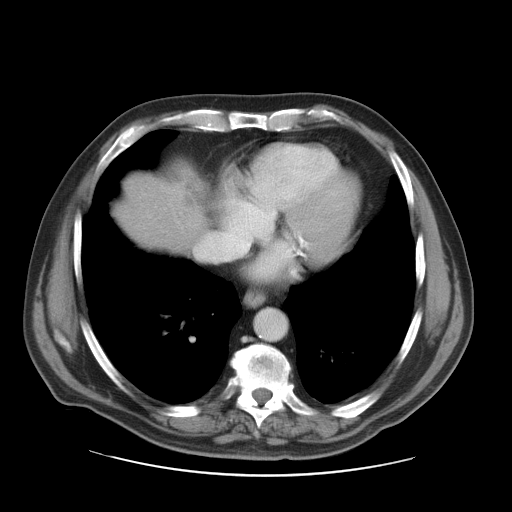

CT scan slice
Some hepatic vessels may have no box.
The liver tumor lies within box=[183, 177, 204, 208]. The hepatic vessel is bounded by box=[200, 244, 234, 259].